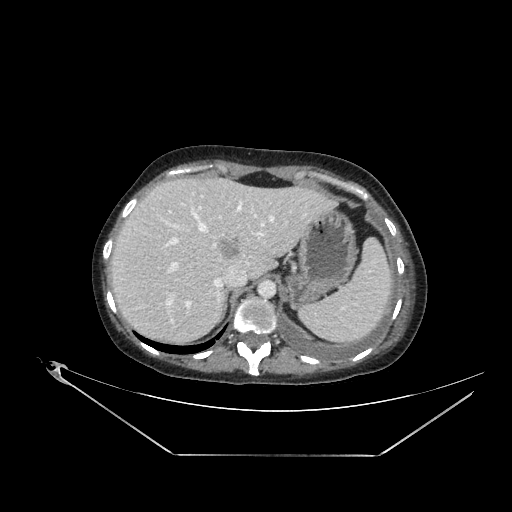
CT image. Image size 512x512.

The liver is located at x1=115, y1=179, x2=336, y2=339. The focal liver lesion is located at x1=214, y1=236, x2=243, y2=257.